Field of view 400 mm wide, 0.80 mm slice spacing | CT scan slice | Liver
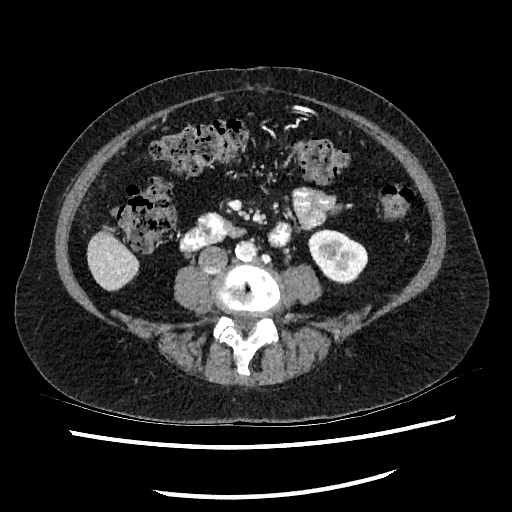
Kidney: bounding box [310, 230, 366, 281].
Liver: bounding box [87, 232, 136, 289].